FLAIR MR.
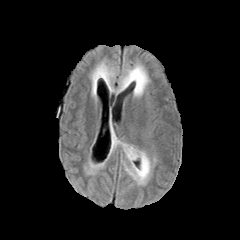
T1-weighted MR image.
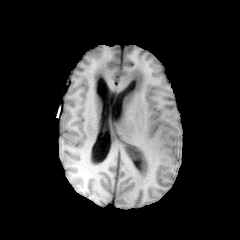
Post-contrast T1-weighted MR image.
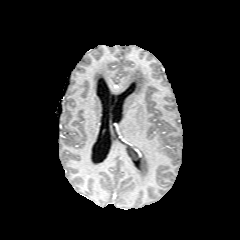
T2-weighted magnetic resonance.
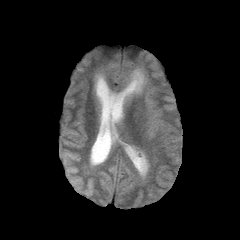
240x240 px
The non-enhancing tumor core appears at {"x1": 123, "y1": 144, "x2": 147, "y2": 176}. 2 edema regions are located at {"x1": 116, "y1": 63, "x2": 149, "y2": 97}, {"x1": 110, "y1": 129, "x2": 150, "y2": 184}.